FLAIR MR.
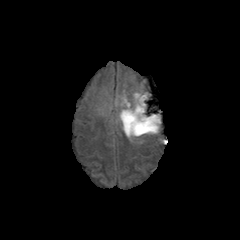
T1-weighted magnetic resonance.
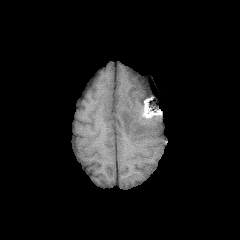
Post-contrast T1-weighted magnetic resonance.
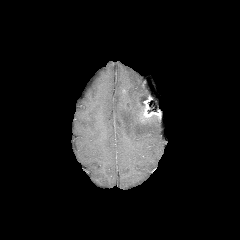
T2-weighted MR.
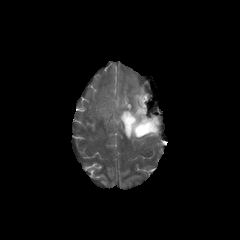
240x240
Edema at 109 88 161 143.
Non-enhancing tumor core at 124 110 159 135.
Enhancing tumor at 140 104 149 121.